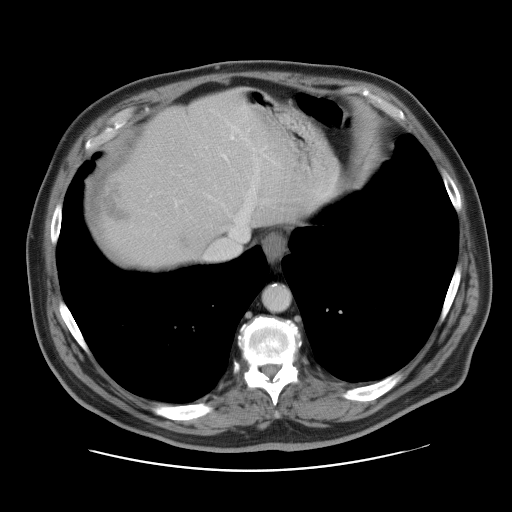

Computed tomography; Abdomen
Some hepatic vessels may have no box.
{"hepatic_vessel": [{"x1": 222, "y1": 154, "x2": 226, "y2": 159}, {"x1": 207, "y1": 195, "x2": 216, "y2": 201}, {"x1": 221, "y1": 203, "x2": 224, "y2": 207}, {"x1": 175, "y1": 201, "x2": 177, "y2": 205}, {"x1": 204, "y1": 184, "x2": 257, "y2": 258}, {"x1": 229, "y1": 125, "x2": 249, "y2": 144}], "liver_tumor": [{"x1": 172, "y1": 230, "x2": 196, "y2": 252}, {"x1": 102, "y1": 180, "x2": 130, "y2": 221}]}